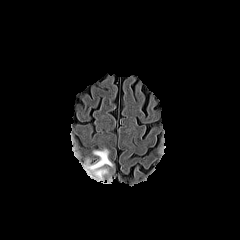
FLAIR MR image.
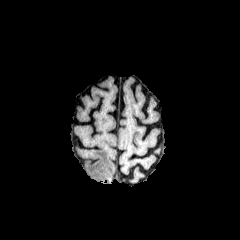
T1-weighted MR image of the same slice.
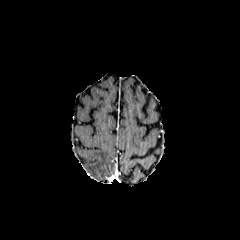
Post-contrast T1-weighted MRI.
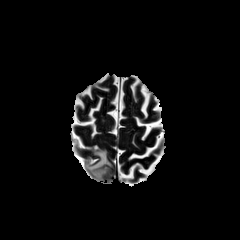
T2-weighted MR of the same slice.
Edema — (86, 151, 112, 183).